Computed tomography.
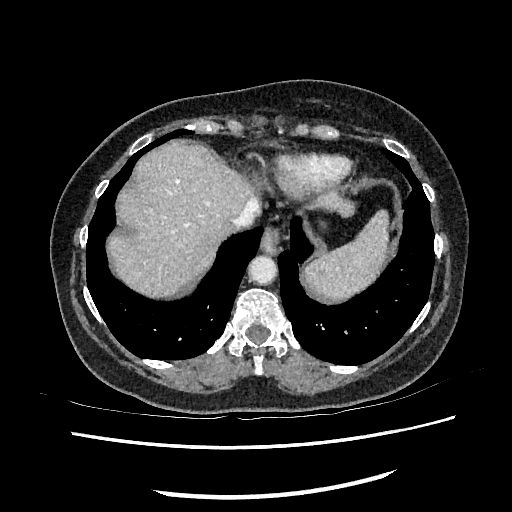

2 liver regions appear at 108 142 254 294, 319 193 353 215.